FLAIR magnetic resonance.
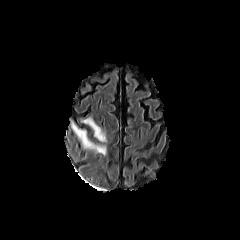
T1-weighted magnetic resonance.
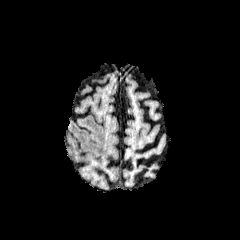
Post-contrast T1-weighted magnetic resonance.
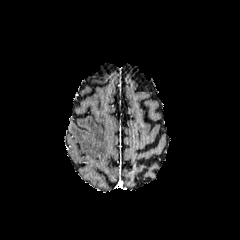
T2-weighted MRI.
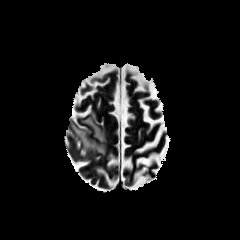
Image size 240x240
Segmented structures:
• edema: rect(81, 116, 106, 142); rect(71, 120, 106, 155)